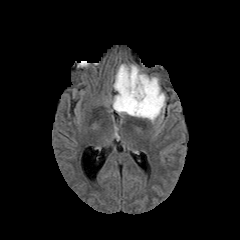
FLAIR magnetic resonance.
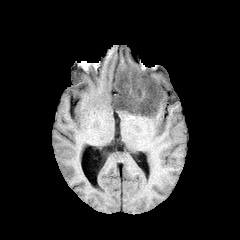
T1-weighted MR image.
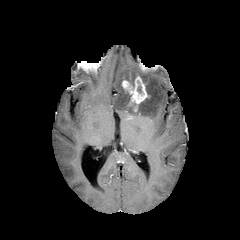
Same slice, post-contrast T1-weighted MR image.
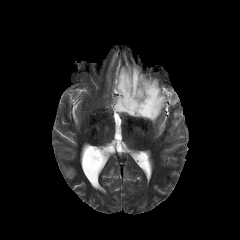
T2-weighted MR.
Head
<segmentation>
  <edema>(left=110, top=63, right=168, bottom=124)</edema>
  <non-enhancing_tumor_core>(left=116, top=72, right=156, bottom=115)</non-enhancing_tumor_core>
  <enhancing_tumor>(left=121, top=76, right=148, bottom=111)</enhancing_tumor>
</segmentation>